CT scan slice
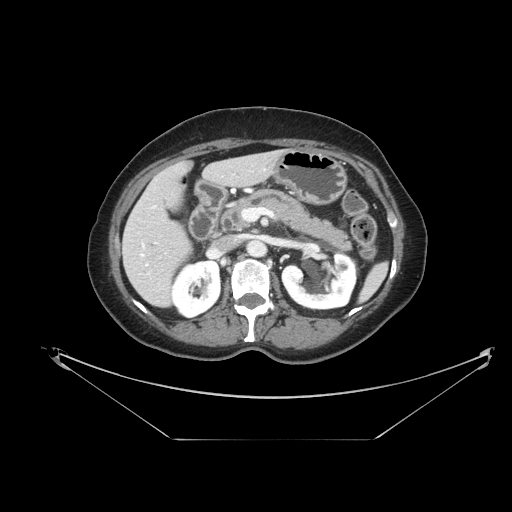

pancreas: 224, 189, 351, 252